CT image | Slice index 100
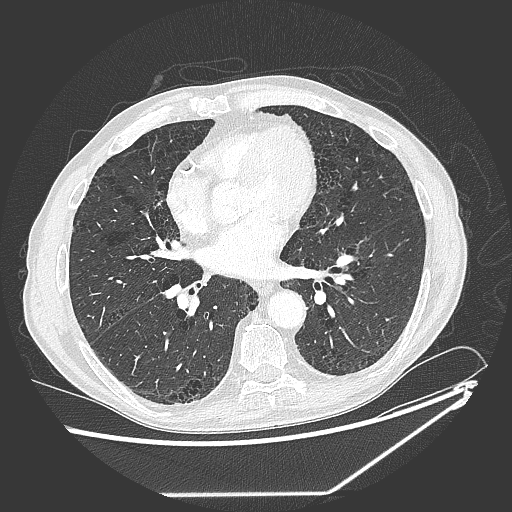

{"lung_tumor": ["153 199 163 209"]}